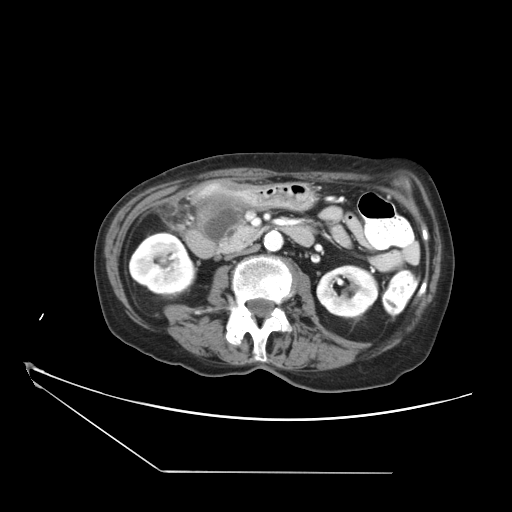
Abdomen, CT scan slice, Image size 512x512
The pancreas lies within rect(195, 195, 262, 253). The pancreatic tumor appears at rect(201, 207, 243, 243).